Chest. Computed tomography. Field of view 404 mm wide, 0.62 mm slice spacing.
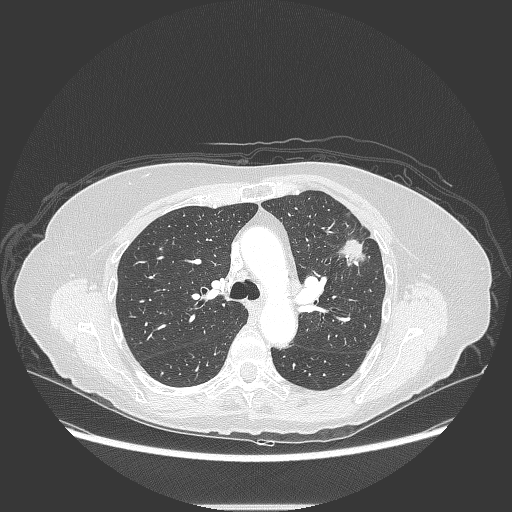 The lung tumor appears at <bbox>335, 237, 368, 267</bbox>.